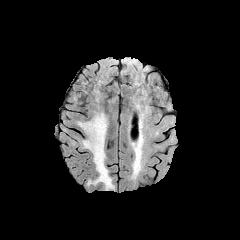
FLAIR MRI.
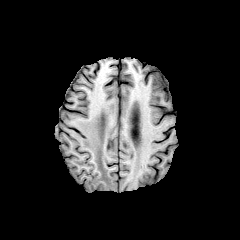
T1-weighted MR.
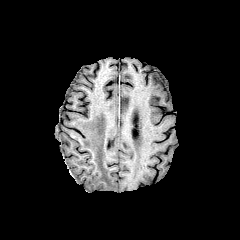
Post-contrast T1-weighted MRI.
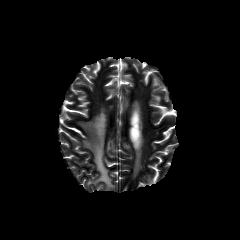
Same slice, T2-weighted magnetic resonance.
Brain | Image size 240x240
Segmented structures:
- edema: box(132, 150, 141, 173); box(81, 114, 114, 189)